Slice 63 of 696, CT slice, Lower abdomen

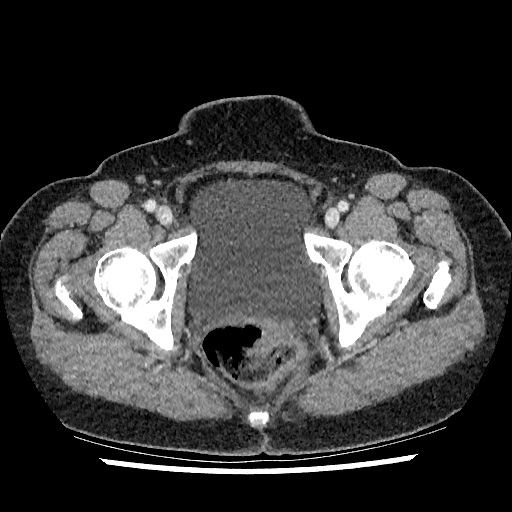
The urinary bladder appears at (x1=188, y1=178, x2=324, y2=326).